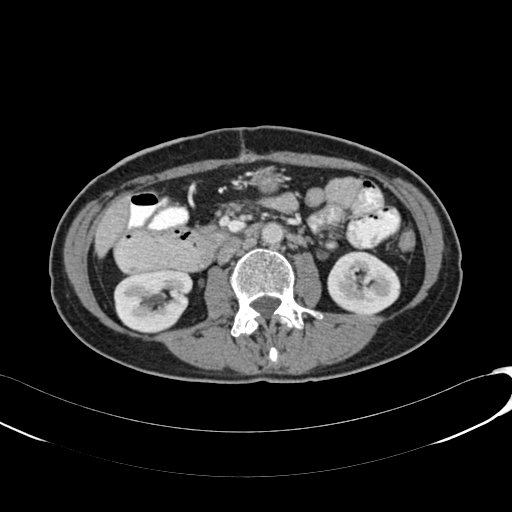 Liver, Computed tomography

Kidney: bounding box 115 270 184 331, 328 252 399 314.
Liver: bounding box 95 197 129 255.